CT slice.

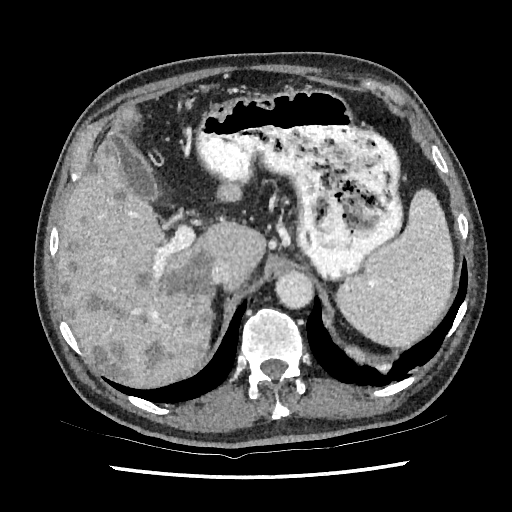
• liver lesion: 138, 315, 147, 323; 142, 338, 173, 370; 199, 309, 209, 326; 134, 270, 150, 287; 78, 213, 89, 225; 58, 282, 70, 296; 84, 291, 126, 318; 181, 315, 194, 329; 166, 250, 214, 296; 65, 306, 76, 319; 66, 238, 78, 271; 93, 343, 131, 382; 113, 189, 127, 205; 84, 161, 99, 180; 113, 115, 130, 131
• liver: 56, 105, 264, 386; 218, 183, 239, 201